Image width 240 mm, Brain, 240x240
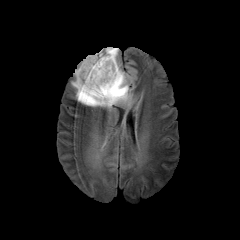
FLAIR MRI.
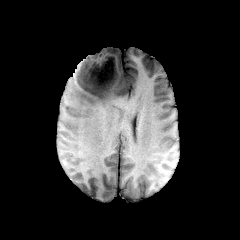
T1-weighted MR image of the same slice.
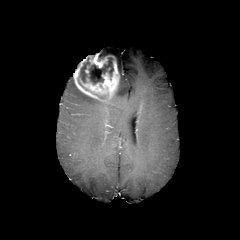
Post-contrast T1-weighted MR image.
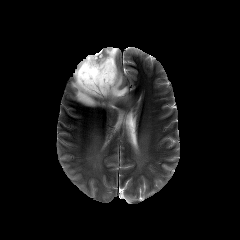
T2-weighted MR image.
<segmentation>
  <enhancing_tumor>box=[89, 53, 107, 67]; box=[73, 56, 119, 100]</enhancing_tumor>
  <edema>box=[99, 47, 119, 58]; box=[71, 59, 133, 109]</edema>
  <non-enhancing_tumor_core>box=[78, 52, 117, 90]</non-enhancing_tumor_core>
</segmentation>